CT scan slice, 512x512, Slice 26 of 155

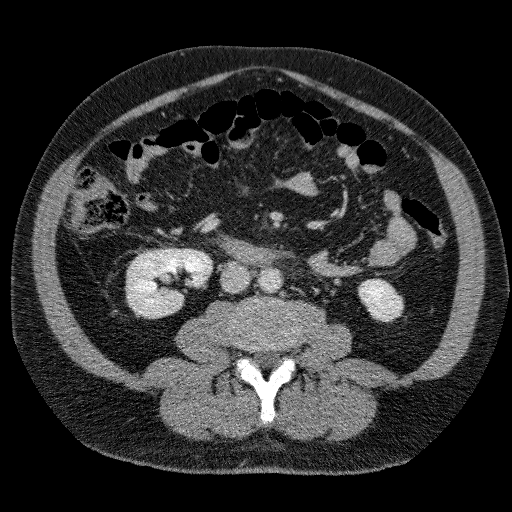
{"kidney": ["rect(127, 249, 211, 316)", "rect(359, 280, 402, 320)"]}